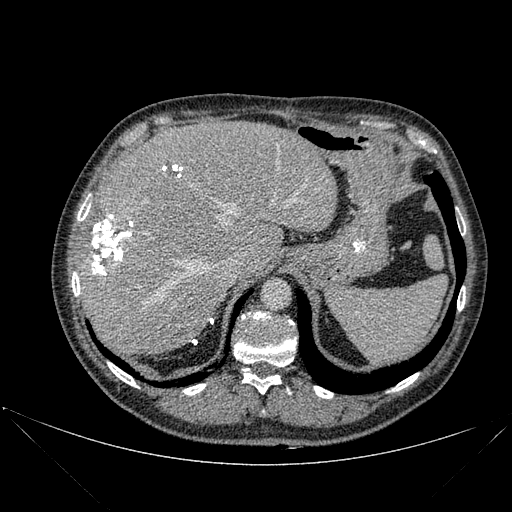
CT scan slice

- lung: x1=179, y1=355, x2=226, y2=385; x1=90, y1=328, x2=138, y2=377; x1=231, y1=290, x2=252, y2=323; x1=296, y1=171, x2=465, y2=394
- liver: x1=79, y1=121, x2=337, y2=354
- bone: x1=72, y1=272, x2=80, y2=296; x1=77, y1=201, x2=90, y2=220; x1=314, y1=386, x2=333, y2=398; x1=107, y1=362, x2=138, y2=387; x1=392, y1=373, x2=418, y2=391; x1=234, y1=312, x2=296, y2=366; x1=457, y1=290, x2=465, y2=310; x1=183, y1=384, x2=205, y2=395; x1=242, y1=368, x2=281, y2=393